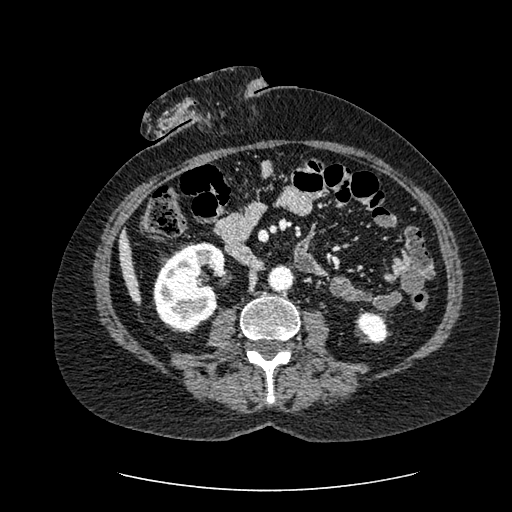 CT scan slice. Kidney at [x1=154, y1=243, x2=223, y2=330], [x1=357, y1=313, x2=386, y2=342].
Liver at [x1=120, y1=227, x2=142, y2=303].